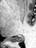

MRI; Hippocampus

The posterior hippocampus appears at bbox=[7, 36, 23, 41].